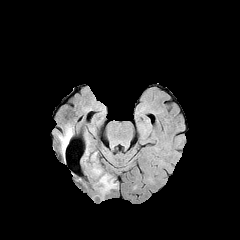
FLAIR magnetic resonance.
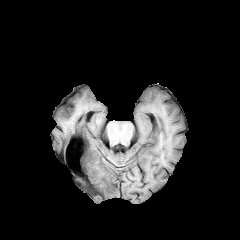
T1-weighted magnetic resonance.
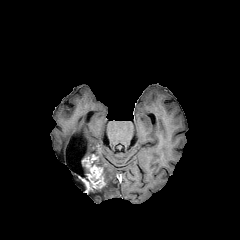
Post-contrast T1-weighted MR image.
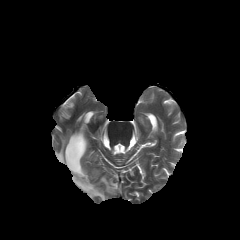
T2-weighted MRI of the same slice.
Head | 240x240 px
The non-enhancing tumor core is located at box(81, 175, 98, 185). The enhancing tumor appears at box(83, 155, 105, 188). 2 edema regions appear at box(59, 130, 72, 154); box(96, 174, 118, 197).